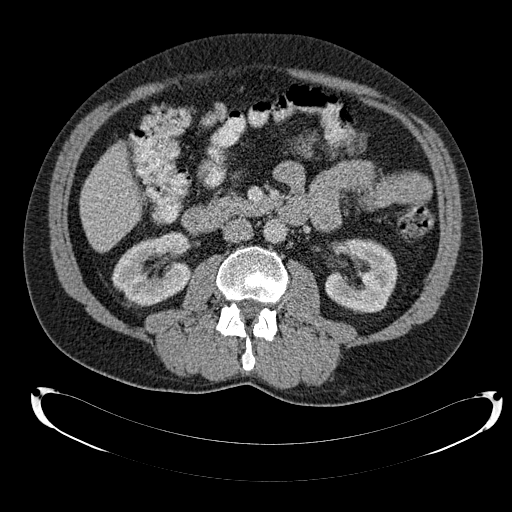 CT. liver:
  - <box>81,144,141,251</box>
kidney:
  - <box>112,233,189,304</box>
  - <box>325,240,396,311</box>